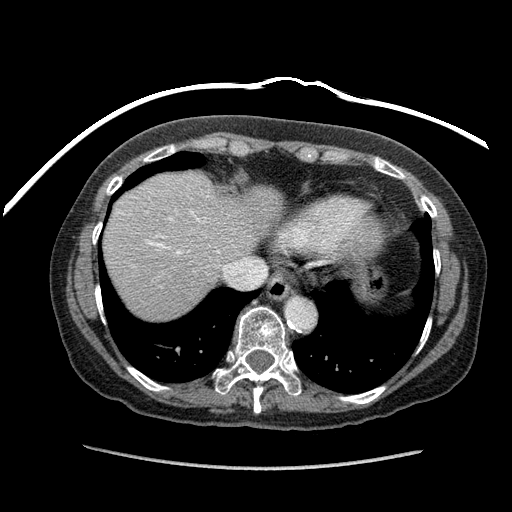

CT | Abdomen
The liver appears at <bbox>104, 171, 284, 321</bbox>.